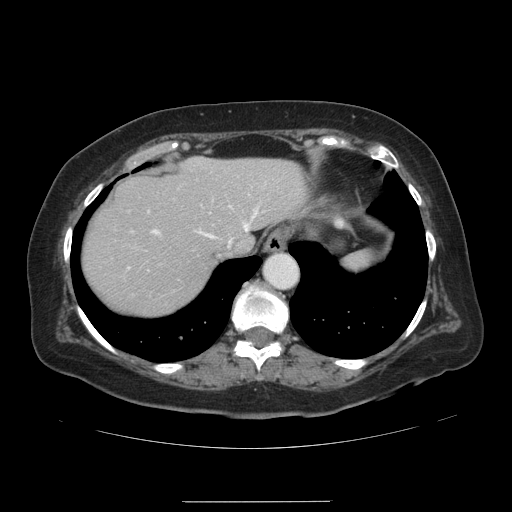

Liver | CT scan slice

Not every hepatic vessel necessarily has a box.
4 hepatic vessel regions are located at region(203, 232, 213, 236); region(227, 240, 230, 244); region(152, 229, 159, 234); region(243, 223, 247, 229).